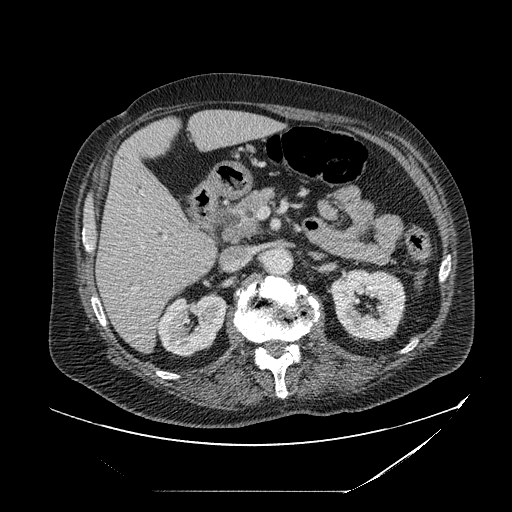 CT scan slice
<segmentation>
  <pancreatic_tumor>rect(243, 220, 258, 233)</pancreatic_tumor>
  <pancreas>rect(233, 186, 278, 234)</pancreas>
</segmentation>